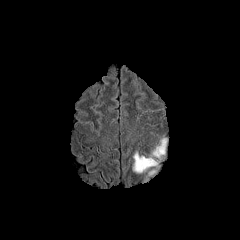
FLAIR MR image.
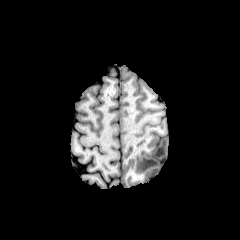
T1-weighted magnetic resonance of the same slice.
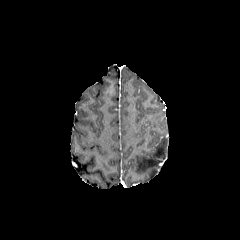
Post-contrast T1-weighted magnetic resonance.
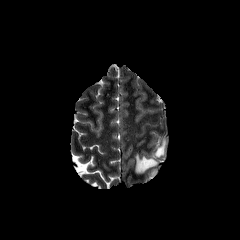
Same slice, T2-weighted MR image.
edema:
  - (133,152,156,172)
  - (153,139,166,157)